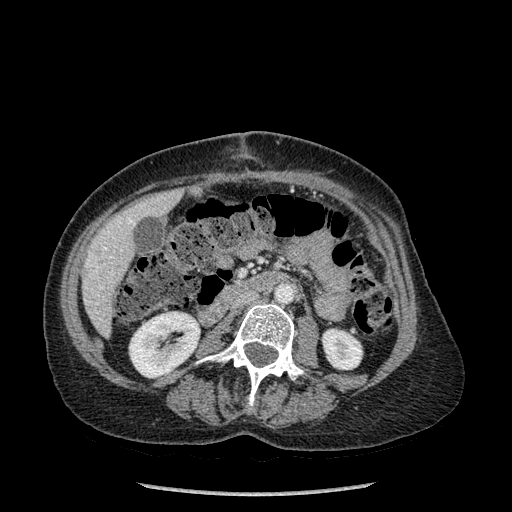 CT image.

liver:
  - left=81, top=188, right=183, bottom=336
kidney:
  - left=129, top=312, right=199, bottom=377
  - left=322, top=329, right=361, bottom=369
bone:
  - left=198, top=302, right=303, bottom=410